Slice 61 of 155. 240x240.
FLAIR magnetic resonance.
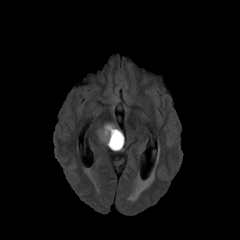
T1-weighted magnetic resonance.
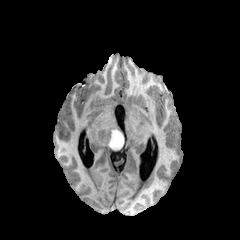
Post-contrast T1-weighted MR.
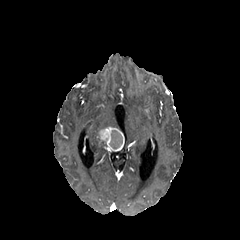
T2-weighted magnetic resonance.
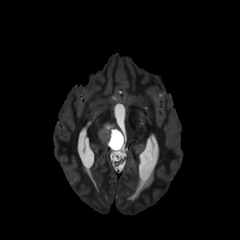
Findings:
• edema: (left=96, top=122, right=120, bottom=144)
• enhancing tumor: (left=100, top=126, right=121, bottom=149)
• non-enhancing tumor core: (left=109, top=130, right=123, bottom=149)